Field of view 408 mm wide, 3.00 mm slice spacing, Image size 512x512, Lower abdomen, Computed tomography
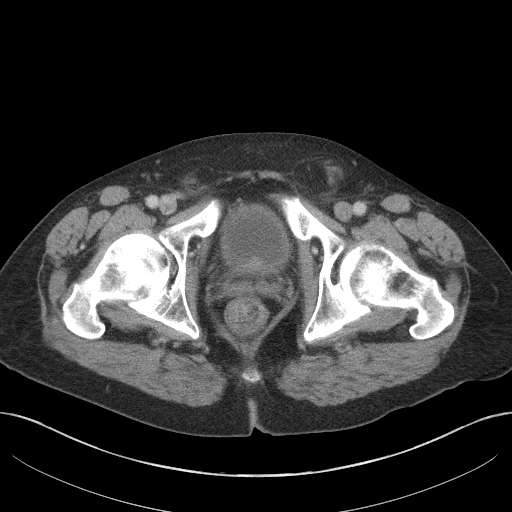 Annotated regions:
• urinary bladder: <box>216,206,292,287</box>